Head, 240x240
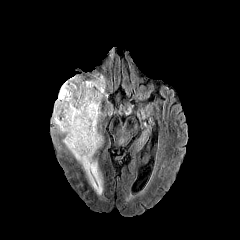
FLAIR MR.
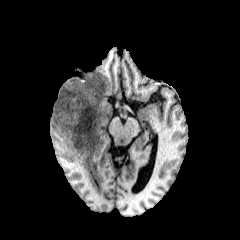
Same slice, T1-weighted magnetic resonance.
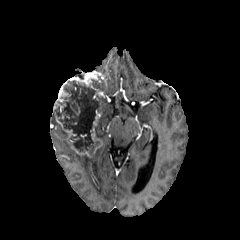
Same slice, post-contrast T1-weighted magnetic resonance.
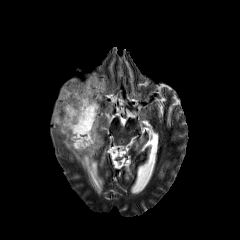
Same slice, T2-weighted MRI.
Segmented structures:
* edema: bbox(62, 139, 103, 195)
* enhancing tumor: bbox(91, 110, 102, 142); bbox(67, 70, 101, 87); bbox(70, 145, 91, 157); bbox(58, 122, 76, 142); bbox(57, 84, 71, 101)
* non-enhancing tumor core: bbox(51, 76, 106, 156)